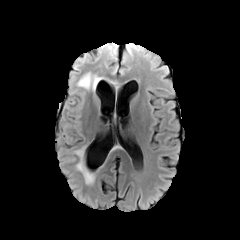
FLAIR MRI.
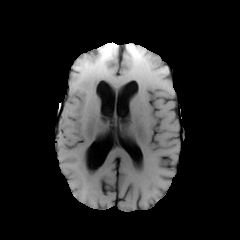
T1-weighted magnetic resonance of the same slice.
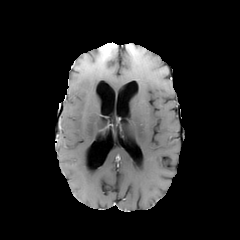
Same slice, post-contrast T1-weighted magnetic resonance.
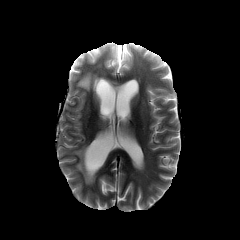
T2-weighted MRI.
Brain
edema:
  - 77:72:101:91
  - 104:55:125:73
  - 76:150:94:183
  - 123:44:132:67
non-enhancing_tumor_core:
  - 98:45:116:60